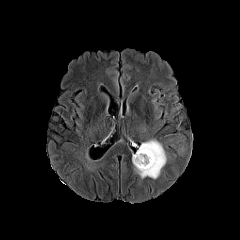
FLAIR MRI.
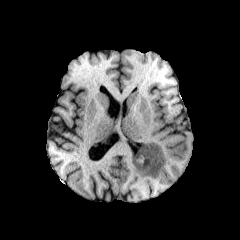
T1-weighted MR.
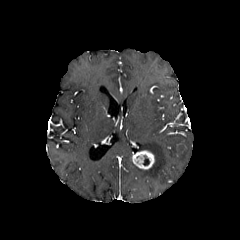
Post-contrast T1-weighted magnetic resonance of the same slice.
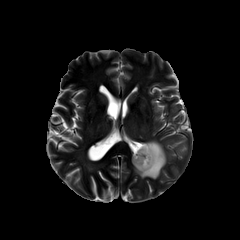
T2-weighted MR.
Brain; 240x240
Non-enhancing tumor core: {"x1": 142, "y1": 154, "x2": 149, "y2": 165}.
Enhancing tumor: {"x1": 132, "y1": 150, "x2": 153, "y2": 169}.
Edema: {"x1": 134, "y1": 141, "x2": 166, "y2": 178}.